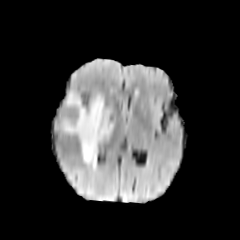
FLAIR magnetic resonance.
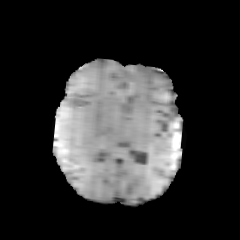
T1-weighted MR image of the same slice.
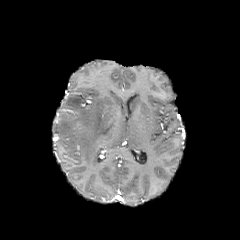
Same slice, post-contrast T1-weighted magnetic resonance.
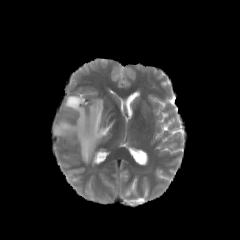
T2-weighted MR.
{"edema": ["region(56, 93, 114, 165)"]}